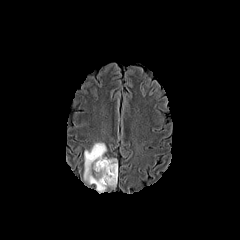
FLAIR magnetic resonance.
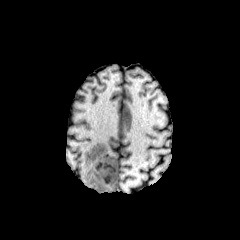
T1-weighted magnetic resonance.
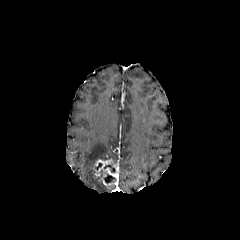
Post-contrast T1-weighted MR image.
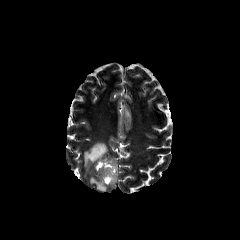
T2-weighted magnetic resonance.
Head
Edema = 83, 141, 107, 190.
Non-enhancing tumor core = 104, 173, 116, 184; 91, 163, 102, 182.
Enhancing tumor = 93, 158, 117, 185.